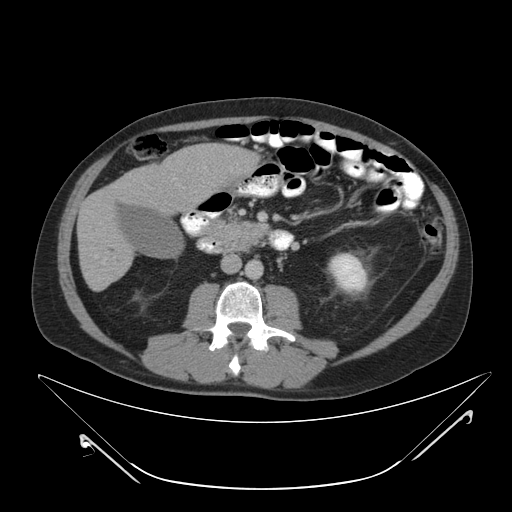

CT scan slice

{
  "pancreas": [
    "(x1=204, y1=212, x2=268, y2=252)"
  ]
}